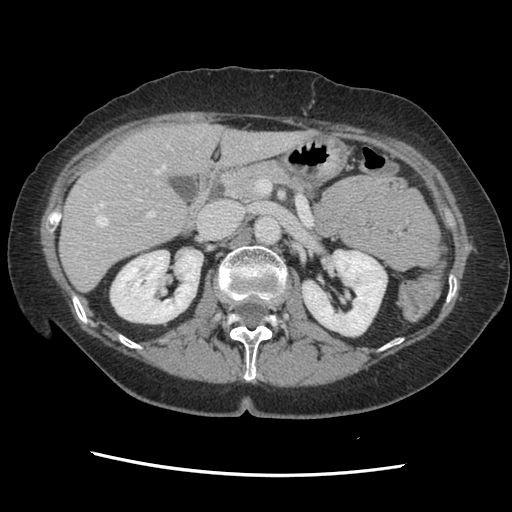
Computed tomography; Abdomen
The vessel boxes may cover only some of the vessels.
{
  "hepatic_vessel": [
    "[155,164,165,173]",
    "[147,212,154,216]",
    "[168,146,172,149]",
    "[255,142,258,148]",
    "[130,185,131,186]",
    "[97,216,107,225]",
    "[94,202,103,210]"
  ]
}